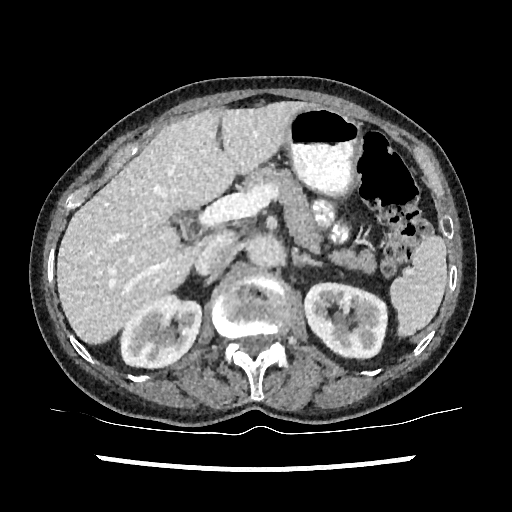 CT slice.

Kidney = [x1=122, y1=296, x2=201, y2=369], [x1=305, y1=284, x2=386, y2=357].
Liver = [x1=58, y1=102, x2=309, y2=343].